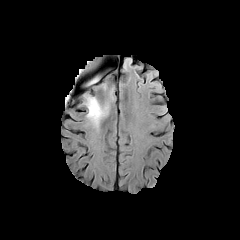
FLAIR MR image.
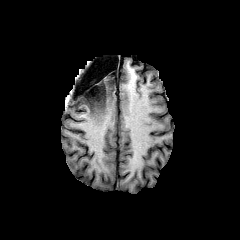
T1-weighted magnetic resonance of the same slice.
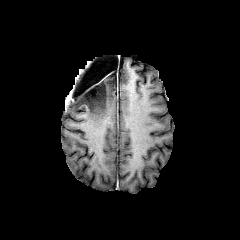
Post-contrast T1-weighted MRI.
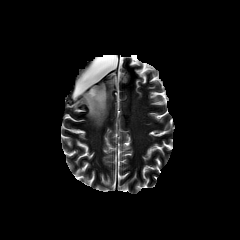
Same slice, T2-weighted magnetic resonance.
Image size 240x240.
{
  "non-enhancing_tumor_core": [
    "83,76,105,113"
  ],
  "edema": [
    "82,84,112,129"
  ]
}